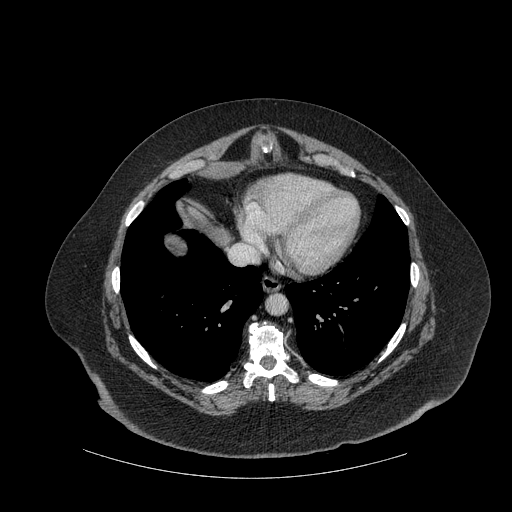

CT image; 512x512

2 lung regions appear at x1=120 y1=179 x2=263 y2=381, x1=285 y1=195 x2=410 y2=375. 10 bone regions are located at x1=269 y1=384 x2=274 y2=400, x1=411 y1=263 x2=419 y2=286, x1=309 y1=374 x2=336 y2=385, x1=112 y1=267 x2=119 y2=292, x1=396 y1=206 x2=409 y2=224, x1=129 y1=336 x2=155 y2=367, x1=379 y1=324 x2=405 y2=361, x1=202 y1=381 x2=227 y2=393, x1=125 y1=201 x2=143 y2=225, x1=244 y1=323 x2=297 y2=387. The liver is located at x1=214 y1=234 x2=230 y2=242.